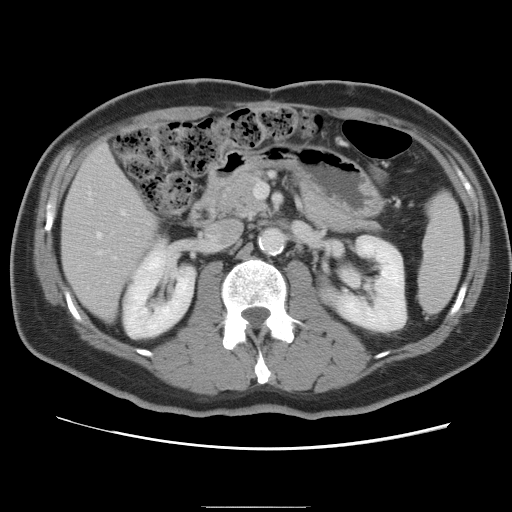

CT image; Liver; Image size 512x512

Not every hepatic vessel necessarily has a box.
{"hepatic_vessel": ["[x1=113, y1=256, x2=116, y2=258]", "[x1=121, y1=210, x2=124, y2=213]", "[x1=96, y1=232, x2=100, y2=237]", "[x1=98, y1=250, x2=102, y2=253]"]}